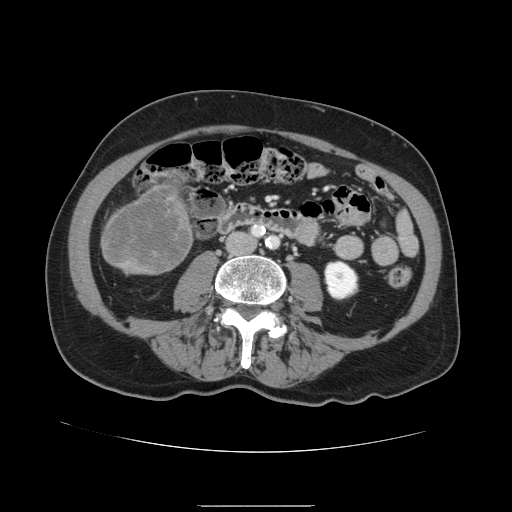
CT slice. Abdomen.
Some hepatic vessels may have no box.
The liver tumor is located at (x1=106, y1=186, x2=189, y2=270).